Pelvis, Slice 30/217, Computed tomography 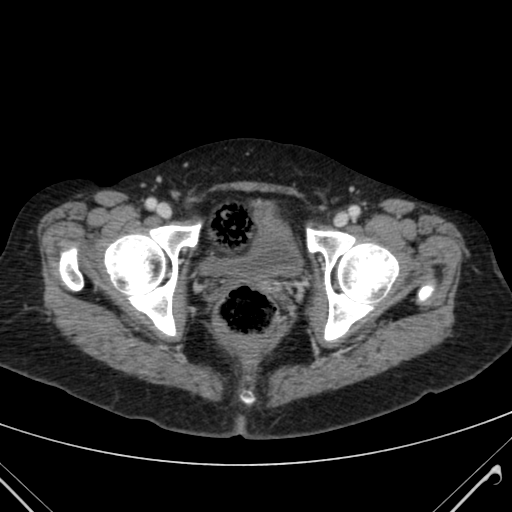 Segmented structures:
• urinary bladder: [204, 205, 301, 283]